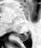

MR. Hippocampus.
Posterior hippocampus: 18, 33, 28, 40.